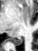
Medial temporal lobe. MRI slice.
The posterior hippocampus is bounded by region(14, 38, 22, 45).